Slice 97/155; Field of view 240 mm wide, 1.00 mm slice spacing; Brain; 240x240 px
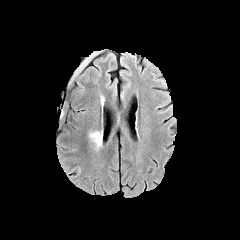
FLAIR MR.
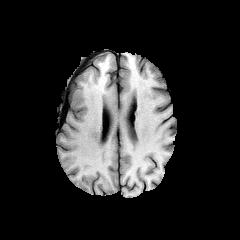
Same slice, T1-weighted MR image.
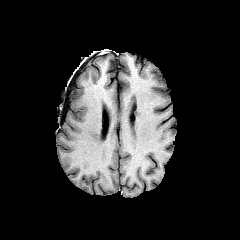
Same slice, post-contrast T1-weighted magnetic resonance.
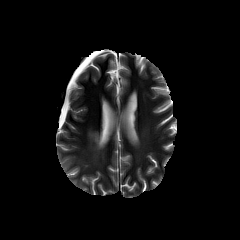
T2-weighted MR image.
• edema: box=[88, 130, 102, 151]